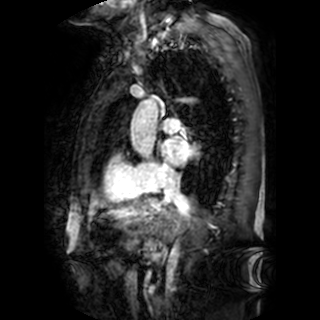
MR
Annotated regions:
• left atrium: [162, 136, 194, 164]